Image size 512x512 | Computed tomography | Slice 434 of 771

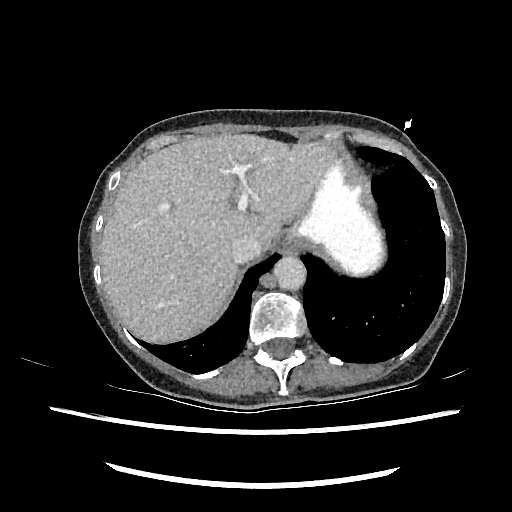
{
  "liver": [
    "102, 135, 330, 341"
  ]
}